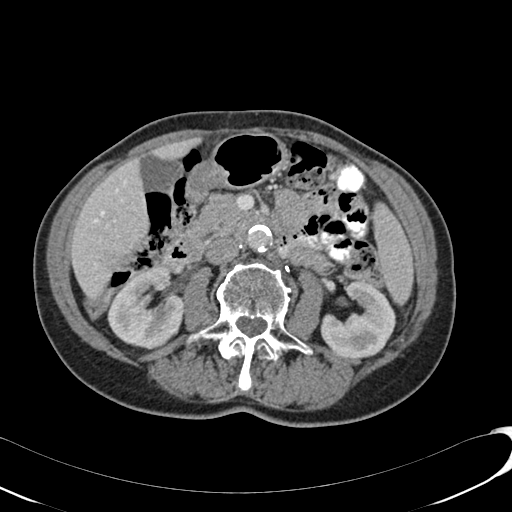

CT slice

2 liver regions appear at <box>153,136,201,159</box>, <box>72,158,147,298</box>. 2 kidney regions are bounded by <box>108,264,183,348</box>, <box>321,280,394,358</box>.